512x512 | Abdomen | Slice index 38 | CT

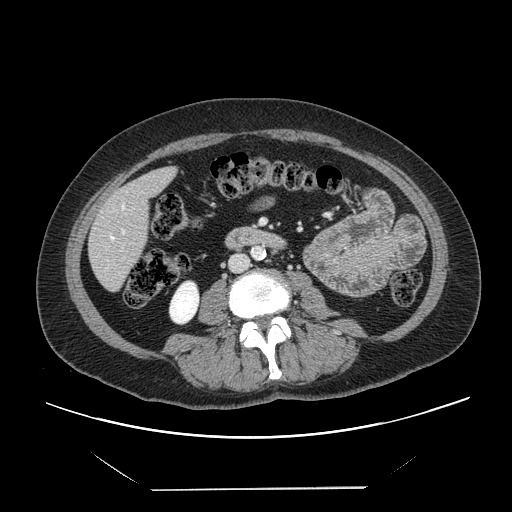
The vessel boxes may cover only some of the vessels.
Hepatic vessel at rect(122, 229, 124, 234); rect(120, 203, 125, 210); rect(109, 234, 114, 240).